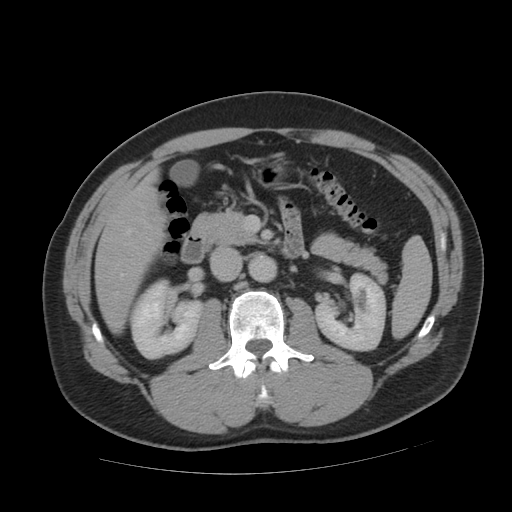 Computed tomography; 512x512; Abdomen
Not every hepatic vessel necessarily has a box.
<segmentation>
  <hepatic_vessel><box>126,229,131,234</box>, <box>120,273,125,276</box></hepatic_vessel>
</segmentation>